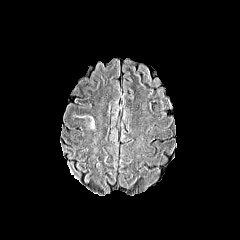
FLAIR MR.
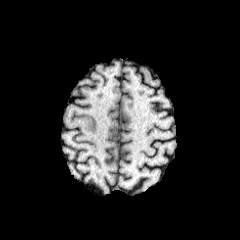
T1-weighted magnetic resonance.
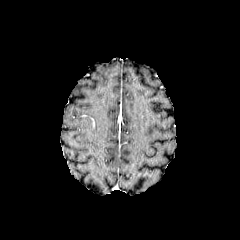
Post-contrast T1-weighted MR image.
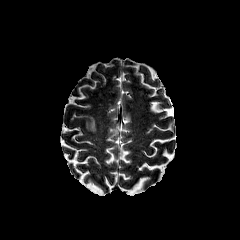
T2-weighted MRI of the same slice.
240x240
{
  "edema": [
    "l=80, t=115, r=95, b=131"
  ]
}